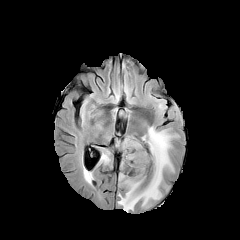
FLAIR MRI.
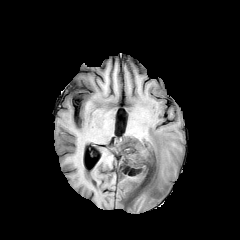
Same slice, T1-weighted magnetic resonance.
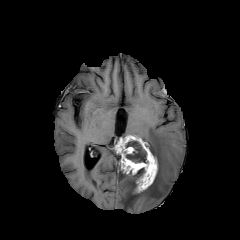
Post-contrast T1-weighted magnetic resonance.
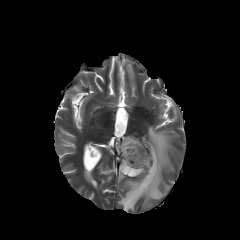
T2-weighted MR image of the same slice.
Brain
edema:
  - 118, 126, 175, 212
  - 119, 170, 125, 182
  - 132, 144, 145, 159
  - 100, 150, 109, 164
  - 84, 171, 93, 182
non-enhancing_tumor_core:
  - 127, 168, 146, 190
  - 126, 136, 149, 163
  - 125, 195, 136, 205
enhancing_tumor:
  - 116, 136, 157, 191